Abdomen. Computed tomography. Image size 512x512.
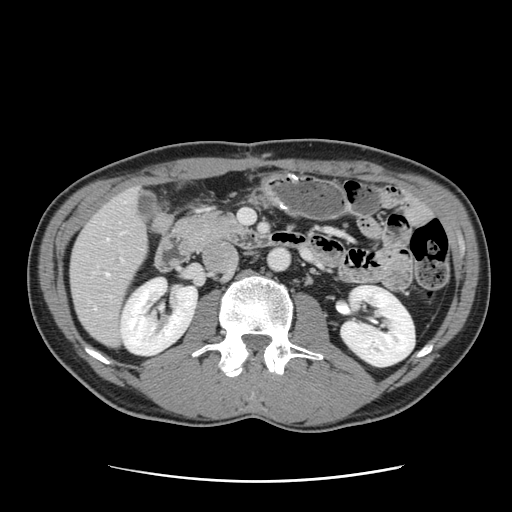

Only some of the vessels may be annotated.
<segmentation>
  <hepatic_vessel>120:259:122:260, 109:295:110:298, 94:306:95:309, 106:273:108:276, 120:232:124:234</hepatic_vessel>
</segmentation>